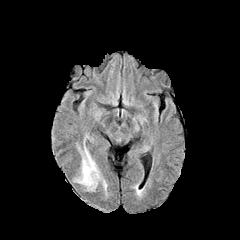
FLAIR MR.
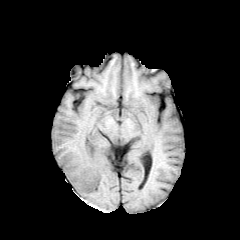
T1-weighted MRI of the same slice.
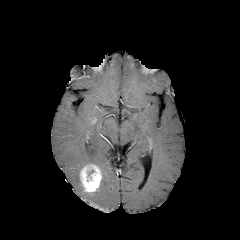
Post-contrast T1-weighted MR of the same slice.
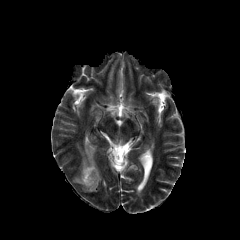
Same slice, T2-weighted magnetic resonance.
240x240 px.
Edema: [78,146,96,168].
Enhancing tumor: [80,163,101,192].